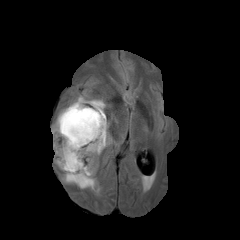
FLAIR MRI.
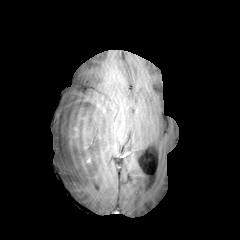
T1-weighted magnetic resonance of the same slice.
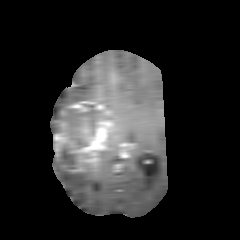
Post-contrast T1-weighted MR of the same slice.
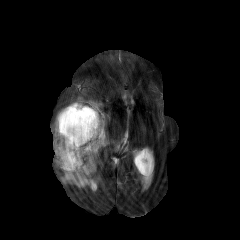
T2-weighted MR.
240x240 px
Edema: bounding box [60,166,99,191], [90,99,105,106], [51,95,87,137].
Non-enhancing tumor core: bounding box [54,145,78,171], [57,108,95,127].
Enhancing tumor: bounding box [53,101,109,171].